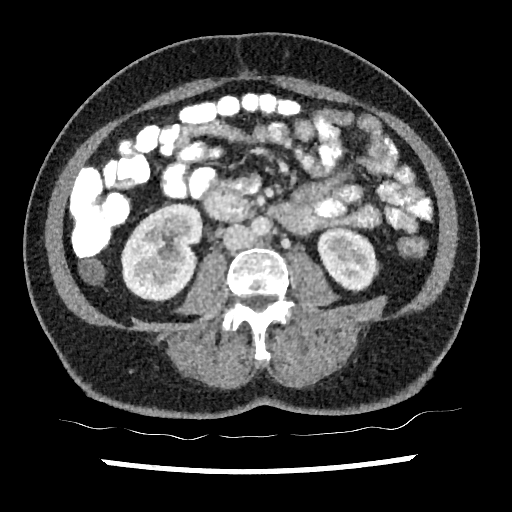 CT
{"kidney": ["[122,204,201,299]", "[318,229,375,289]"]}